Hippocampus. MR.
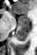

Posterior hippocampus — [16,23,28,41].
Anterior hippocampus — [18,16,28,22], [13,15,14,17].